240x240 px. Slice 105/155.
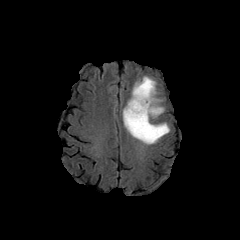
FLAIR MR image.
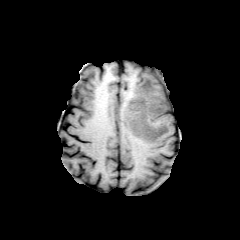
Same slice, T1-weighted MR.
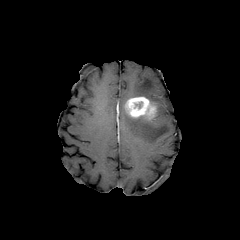
Post-contrast T1-weighted MR image.
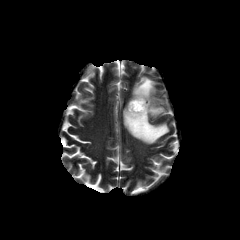
T2-weighted MR.
{
  "edema": [
    "box=[131, 76, 164, 117]",
    "box=[122, 108, 169, 144]"
  ],
  "enhancing_tumor": [
    "box=[124, 97, 157, 120]"
  ]
}